Slice 207/230 | CT
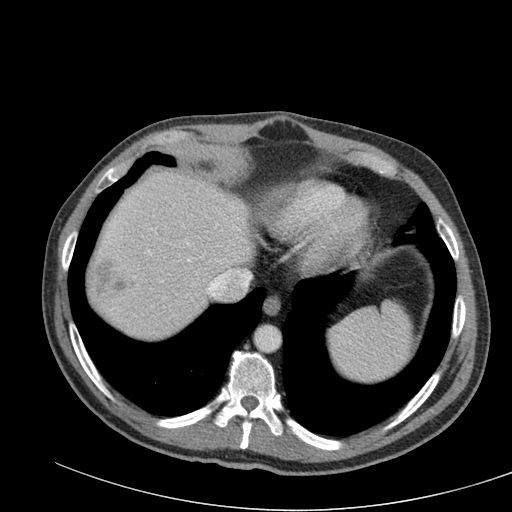

liver:
  - bbox(88, 170, 252, 338)
focal_liver_lesion:
  - bbox(94, 259, 126, 292)